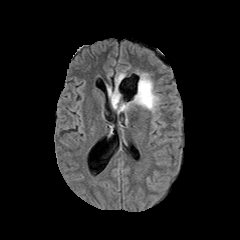
FLAIR MR.
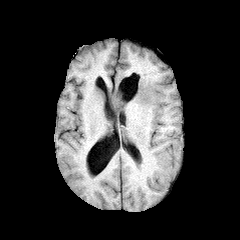
T1-weighted magnetic resonance.
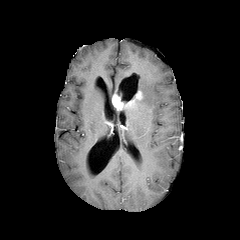
Same slice, post-contrast T1-weighted MRI.
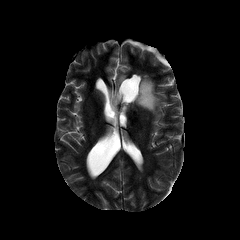
T2-weighted magnetic resonance.
Edema: bounding box 108,86,113,107; 114,72,133,102; 124,73,161,112.
Enhancing tumor: bounding box 134,91,142,99; 112,92,133,110.